CT

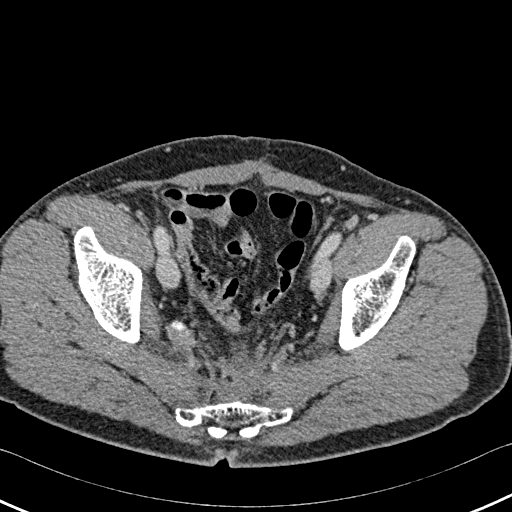
{"bone": ["[x1=339, y1=236, x2=414, y2=349]", "[x1=175, y1=401, x2=292, y2=437]", "[x1=74, y1=227, x2=141, y2=342]"]}